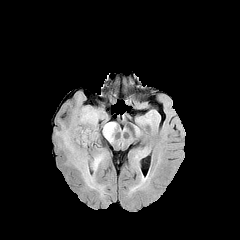
FLAIR MR.
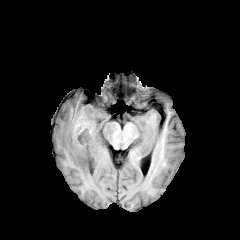
T1-weighted magnetic resonance.
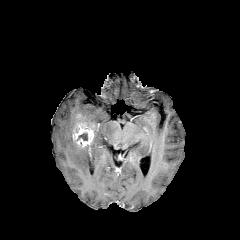
Post-contrast T1-weighted MR image.
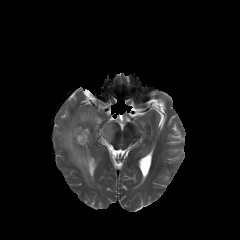
T2-weighted MR.
Head
Edema: {"x1": 61, "y1": 130, "x2": 104, "y2": 197}, {"x1": 102, "y1": 122, "x2": 115, "y2": 142}, {"x1": 80, "y1": 105, "x2": 108, "y2": 130}.
Enhancing tumor: {"x1": 73, "y1": 124, "x2": 93, "y2": 147}.
Non-enhancing tumor core: {"x1": 77, "y1": 133, "x2": 87, "y2": 140}.